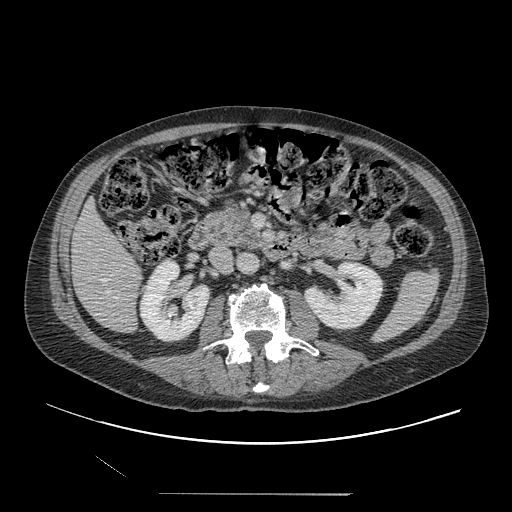
CT scan slice; 512x512
The pancreas is located at {"x1": 207, "y1": 199, "x2": 262, "y2": 252}.